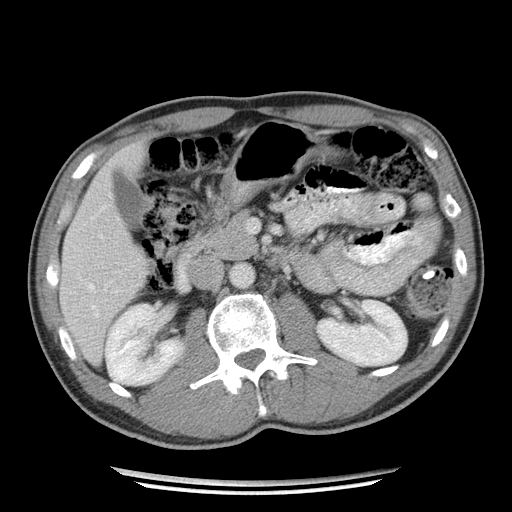
512x512. CT scan slice.
Pancreas — 208, 213, 256, 259.